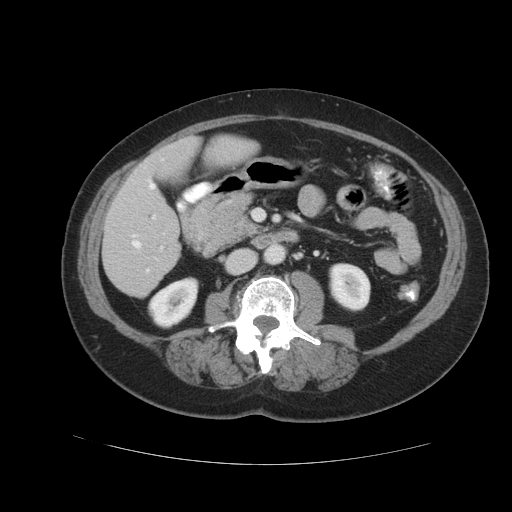 512x512 px | Abdomen | CT slice

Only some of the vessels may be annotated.
hepatic vessel: 149:184:154:188, 153:216:155:218, 133:240:140:246, 146:269:148:271, 133:234:135:237